CT 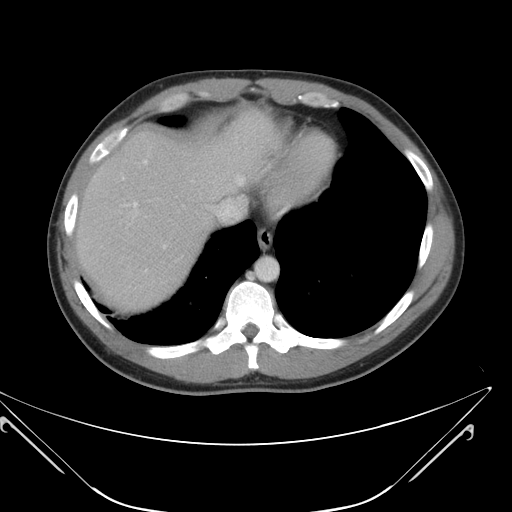 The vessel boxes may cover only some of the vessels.
Hepatic vessel = 133:202:136:206, 163:245:165:247, 216:199:239:220, 144:160:146:163.